FLAIR magnetic resonance.
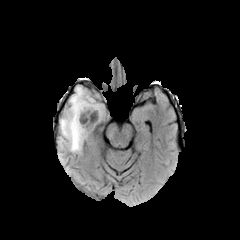
T1-weighted magnetic resonance.
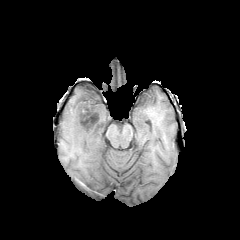
Post-contrast T1-weighted MRI.
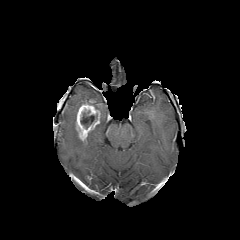
T2-weighted MRI.
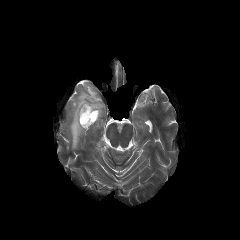
Findings:
• edema: (x1=100, y1=104, x2=105, y2=120), (x1=60, y1=87, x2=91, y2=152)
• enhancing tumor: (x1=76, y1=99, x2=99, y2=139)
• non-enhancing tumor core: (x1=80, y1=112, x2=98, y2=128)